FLAIR MR.
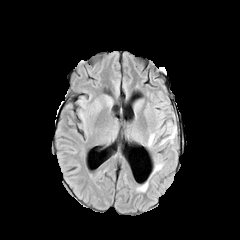
T1-weighted MRI.
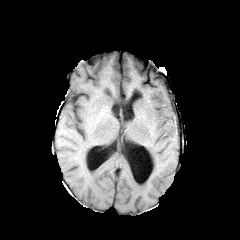
Post-contrast T1-weighted MR.
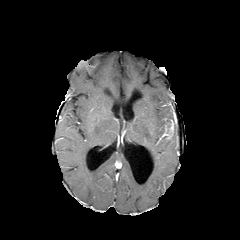
T2-weighted MRI.
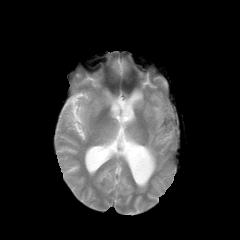
Head
- edema: (left=146, top=110, right=170, bottom=149), (left=152, top=156, right=163, bottom=174), (left=137, top=181, right=148, bottom=191)